CT; Field of view 464x464 mm; Slice 145/240; 512x512 px
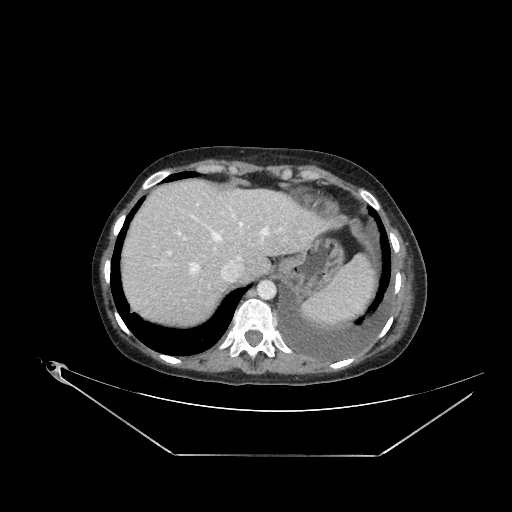

<segmentation>
  <liver>[128, 182, 326, 321]</liver>
</segmentation>